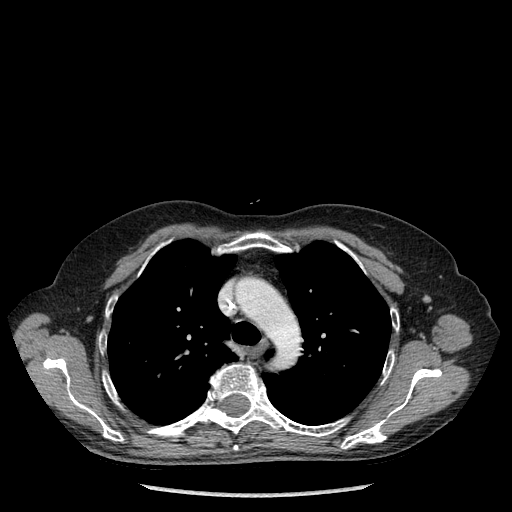

512x512 px; CT; Chest
<segmentation>
  <lung>264,241,391,425; 107,239,260,424</lung>
  <bone>99,332,106,353; 138,245,160,275; 390,307,399,330; 105,295,117,317; 335,240,363,269; 43,356,123,441; 147,364,348,436; 102,371,121,406; 217,232,291,253; 381,350,394,383; 341,369,441,448</bone>
</segmentation>